FLAIR MR.
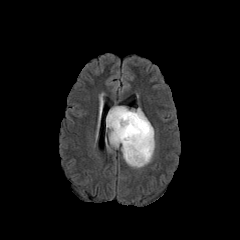
T1-weighted magnetic resonance.
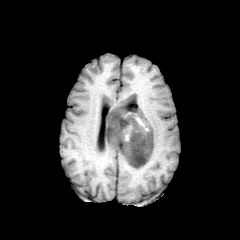
Post-contrast T1-weighted MR.
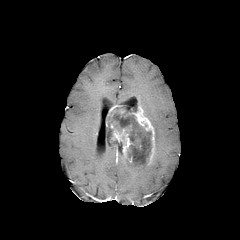
T2-weighted MR image.
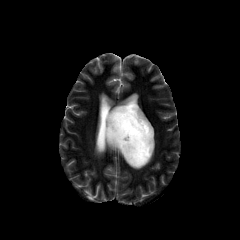
2 enhancing tumor regions appear at left=132, top=107, right=154, bottom=152; left=112, top=129, right=130, bottom=157. The non-enhancing tumor core is bounded by left=107, top=105, right=152, bottom=165. 2 edema regions appear at left=122, top=140, right=155, bottom=168; left=105, top=136, right=118, bottom=152.